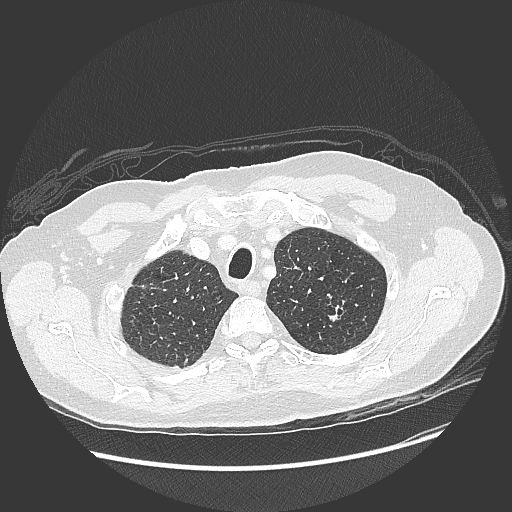

Image size 512x512, CT

{
  "lung_tumor": [
    "<bbox>135, 283, 146, 289</bbox>"
  ]
}